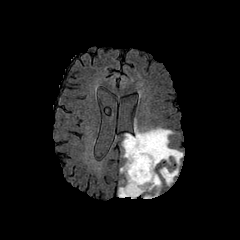
FLAIR magnetic resonance.
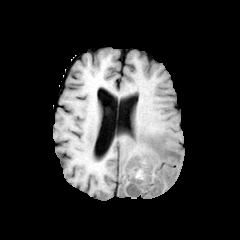
Same slice, T1-weighted magnetic resonance.
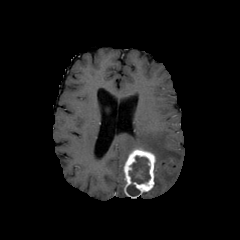
Post-contrast T1-weighted MR image of the same slice.
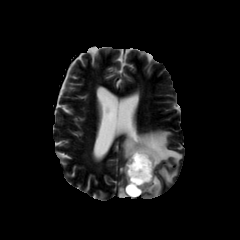
T2-weighted MRI.
Brain
<segmentation>
  <enhancing_tumor>122, 147, 156, 198</enhancing_tumor>
  <edema>118, 186, 127, 197; 122, 123, 182, 185; 143, 171, 162, 198</edema>
  <non-enhancing_tumor_core>130, 156, 149, 183; 127, 185, 139, 195</non-enhancing_tumor_core>
</segmentation>